Image size 512x512; Computed tomography
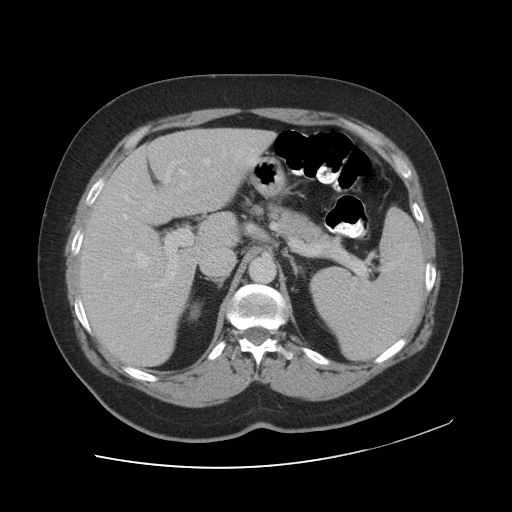
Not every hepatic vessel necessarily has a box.
<segmentation partial="true">
  <hepatic_vessel shown="15" total="18">x1=156, y1=280, x2=164, y2=285; x1=124, y1=194, x2=128, y2=200; x1=136, y1=302, x2=138, y2=305; x1=124, y1=215, x2=127, y2=218; x1=176, y1=184, x2=182, y2=193; x1=205, y1=158, x2=208, y2=163; x1=179, y1=169, x2=188, y2=174; x1=165, y1=229, x2=192, y2=280; x1=143, y1=203, x2=152, y2=212; x1=133, y1=201, x2=135, y2=203; x1=164, y1=169, x2=170, y2=182; x1=123, y1=247, x2=130, y2=251; x1=133, y1=178, x2=135, y2=180; x1=136, y1=252, x2=149, y2=267; x1=175, y1=162, x2=178, y2=163</hepatic_vessel>
</segmentation>